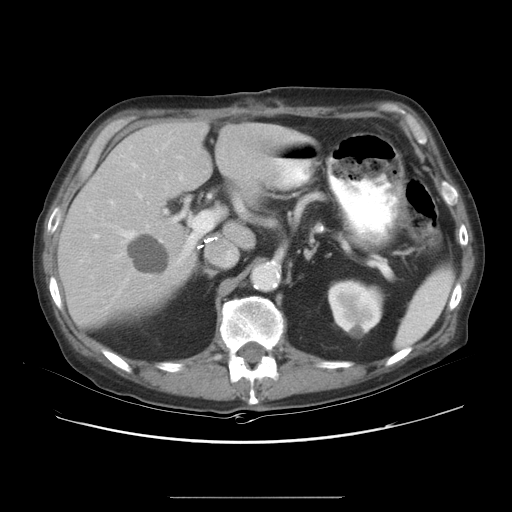 CT scan slice. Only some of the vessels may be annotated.
8 hepatic vessel regions are located at [x1=173, y1=211, x2=185, y2=221], [x1=119, y1=230, x2=135, y2=241], [x1=108, y1=224, x2=111, y2=226], [x1=109, y1=200, x2=114, y2=206], [x1=114, y1=226, x2=117, y2=226], [x1=237, y1=203, x2=242, y2=211], [x1=93, y1=235, x2=99, y2=237], [x1=174, y1=210, x2=219, y2=265]. The liver tumor appears at [x1=130, y1=235, x2=167, y2=273].